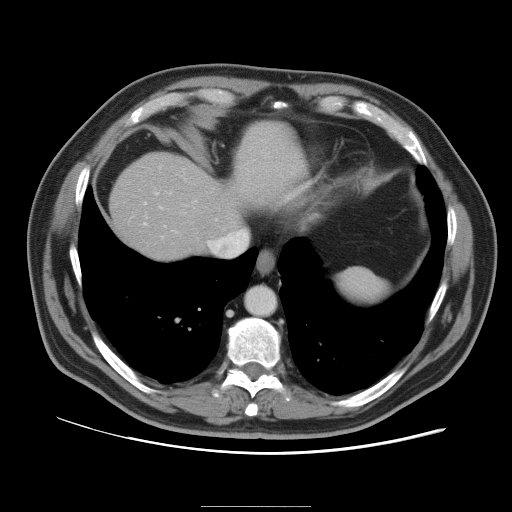 Liver, CT image
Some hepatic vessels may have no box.
Hepatic vessel: (263, 153, 267, 157), (144, 203, 146, 204), (145, 216, 146, 218), (291, 172, 294, 173), (160, 207, 161, 208), (153, 192, 158, 194), (194, 200, 196, 202), (144, 222, 146, 224), (171, 230, 177, 232).